Magnetic resonance; Medial temporal lobe; Slice 6/32

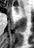
anterior_hippocampus:
  - bbox=[14, 6, 18, 12]